FLAIR MR.
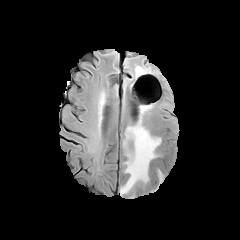
T1-weighted magnetic resonance.
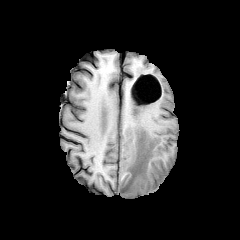
Post-contrast T1-weighted MRI.
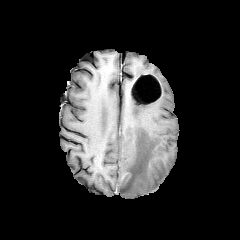
T2-weighted MR image.
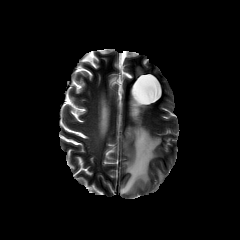
Segmented structures:
- edema: box=[120, 117, 161, 194]